CT, Abdomen, 512x512 px, Slice 52 of 95 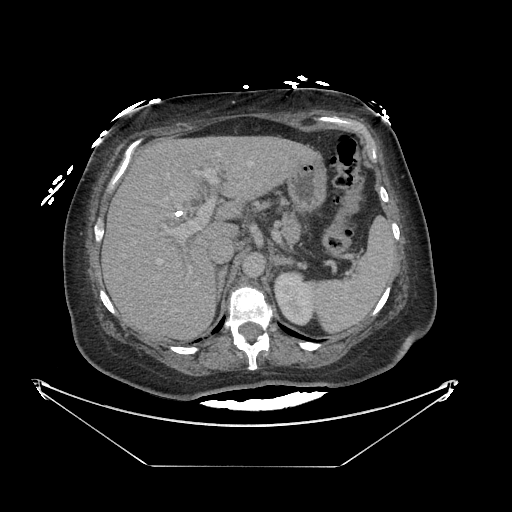
Findings:
- pancreas: [x1=282, y1=212, x2=299, y2=243]